CT slice | 512x512 px
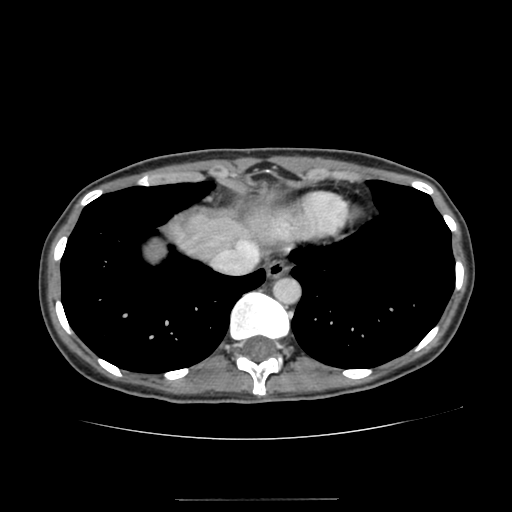
{"liver": ["248 211 286 238", "171 212 246 260"]}